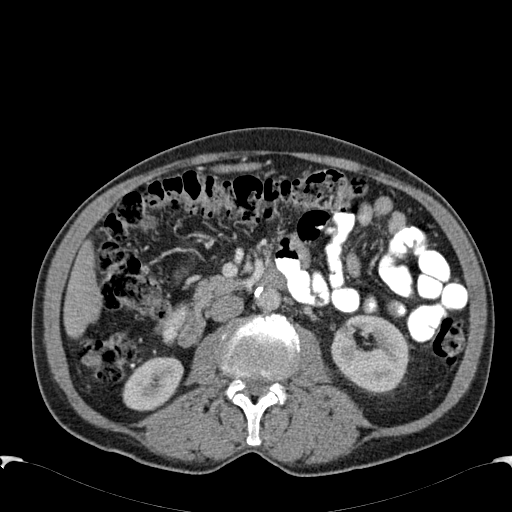

CT scan slice. 512x512 px. 2 liver regions are bounded by 65,241,102,337; 214,162,259,172. 2 kidney regions appear at 332,318,407,391; 123,358,182,410.